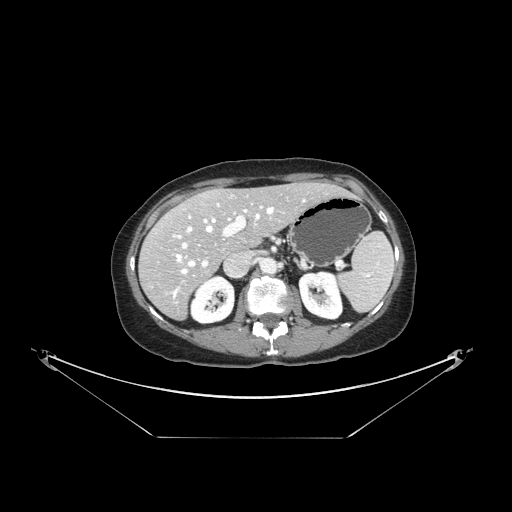

Liver | CT

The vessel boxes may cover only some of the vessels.
<segmentation>
  <hepatic_vessel>(left=207, top=226, right=211, bottom=230), (left=203, top=261, right=206, bottom=265), (left=188, top=228, right=190, bottom=231), (left=224, top=216, right=244, bottom=235), (left=268, top=208, right=272, bottom=212), (left=183, top=244, right=186, bottom=247), (left=256, top=215, right=258, bottom=217)</hepatic_vessel>
</segmentation>